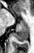
34x53 px | MRI | Hippocampus
<segmentation>
  <posterior_hippocampus>(x1=13, y1=20, x2=28, y2=41)</posterior_hippocampus>
</segmentation>